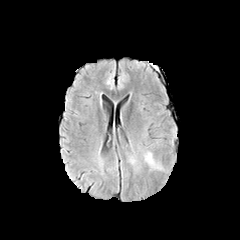
FLAIR MR.
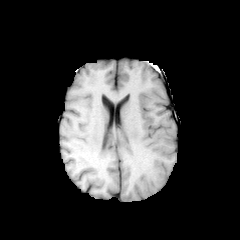
T1-weighted magnetic resonance.
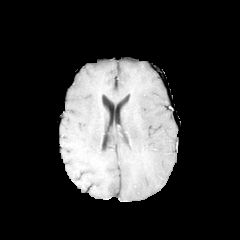
Post-contrast T1-weighted MRI.
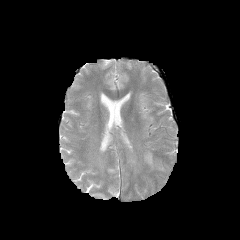
T2-weighted MRI.
240x240
edema: box(141, 150, 164, 170)